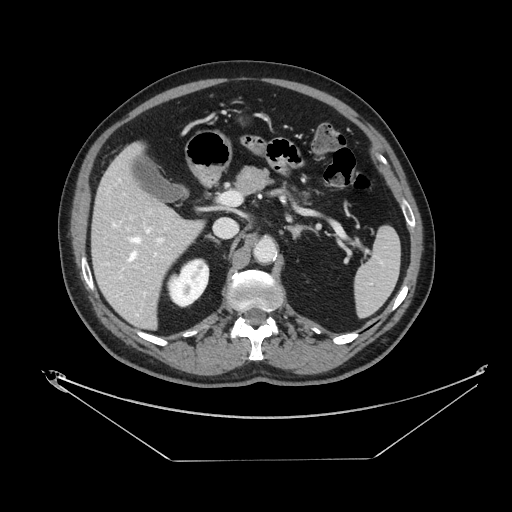

Abdomen, Image size 512x512, CT scan slice
pancreas: (x1=234, y1=166, x2=306, y2=200)